CT; Slice index 145; Lower abdomen; 512x512 px
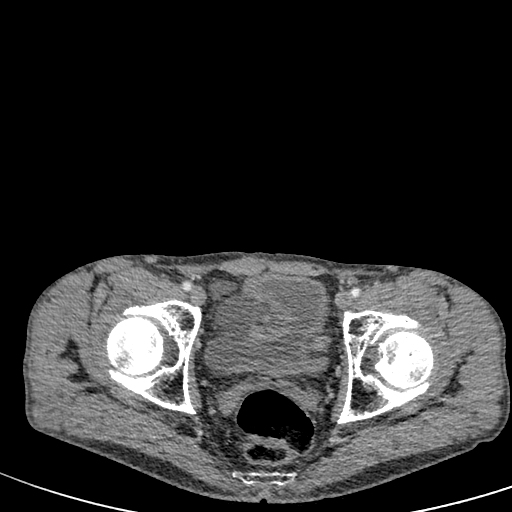

The urinary bladder is at 205, 273, 328, 390.